Image size 512x512 | Computed tomography | Abdomen 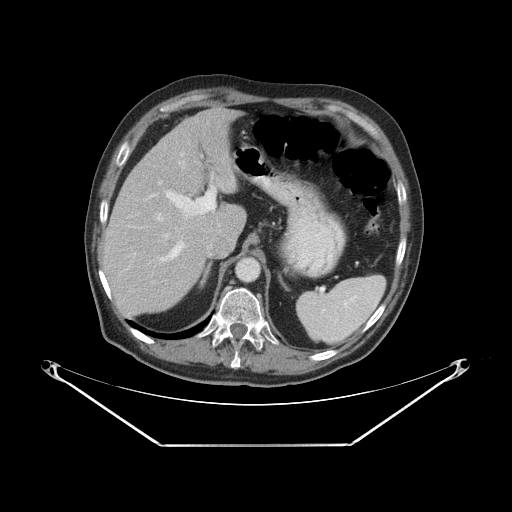
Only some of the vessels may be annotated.
9 hepatic vessel regions are bounded by box(143, 192, 158, 200); box(134, 252, 135, 255); box(158, 237, 187, 262); box(163, 189, 190, 219); box(157, 232, 170, 243); box(155, 214, 163, 221); box(158, 181, 161, 184); box(181, 153, 183, 155); box(179, 161, 185, 168).